CT | Slice 64/96 | Abdomen | Image width 417 mm

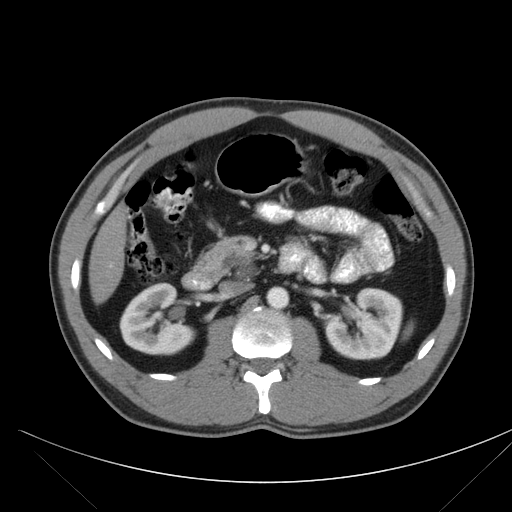
The pancreatic tumor appears at 223,252,256,280. The pancreas is at 199,236,256,278.